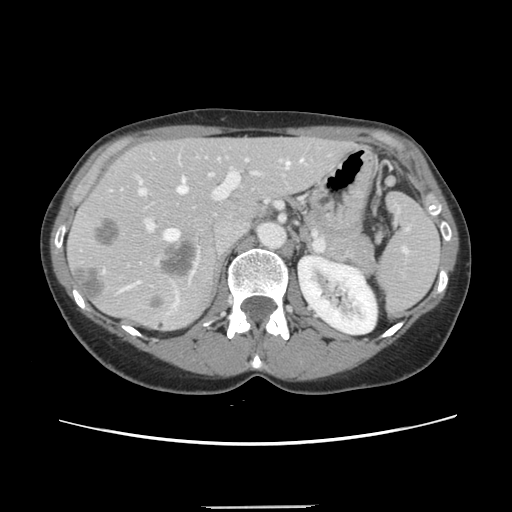

CT slice.

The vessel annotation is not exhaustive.
14 hepatic vessel regions are bounded by 284, 161, 289, 168; 280, 159, 281, 161; 245, 159, 247, 160; 177, 178, 186, 193; 136, 176, 141, 185; 300, 159, 303, 161; 213, 168, 238, 198; 135, 281, 139, 284; 251, 172, 258, 174; 163, 228, 178, 240; 121, 286, 131, 290; 144, 219, 153, 230; 209, 173, 212, 175; 138, 188, 145, 194. 3 liver tumor regions appear at 77, 267, 103, 299; 159, 241, 196, 277; 95, 218, 120, 246.